240x240
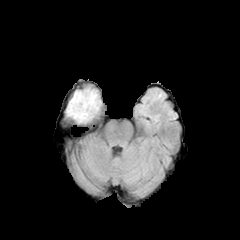
FLAIR MR image.
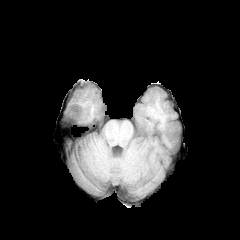
Same slice, T1-weighted MR image.
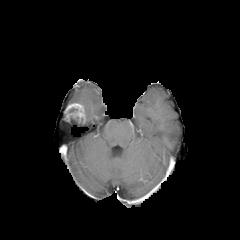
Post-contrast T1-weighted magnetic resonance.
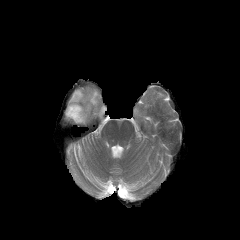
Same slice, T2-weighted MRI.
Edema at x1=68, y1=88, x2=101, y2=122.
Enhancing tumor at x1=65, y1=103, x2=85, y2=122.